CT; Image size 512x512

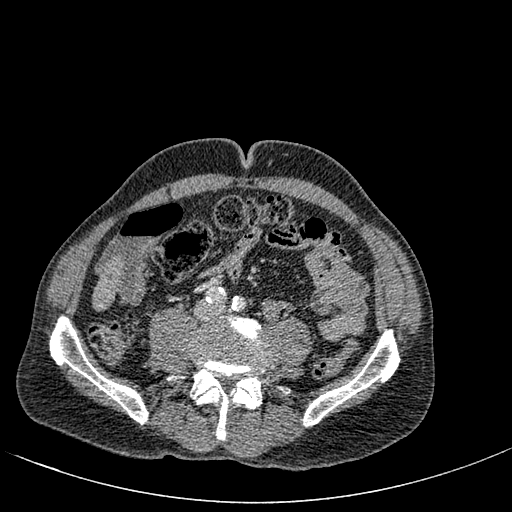

The liver appears at x1=92, y1=256, x2=122, y2=310.